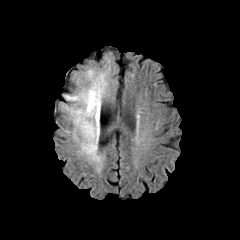
FLAIR MR.
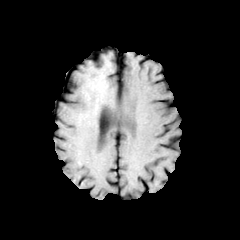
T1-weighted MRI of the same slice.
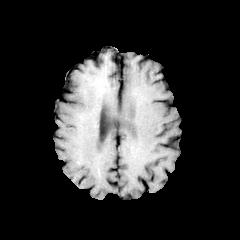
Same slice, post-contrast T1-weighted MR.
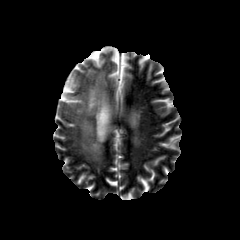
T2-weighted MRI.
Brain
{"non-enhancing_tumor_core": ["(79,85,104,117)"], "edema": ["(65,74,106,162)"]}